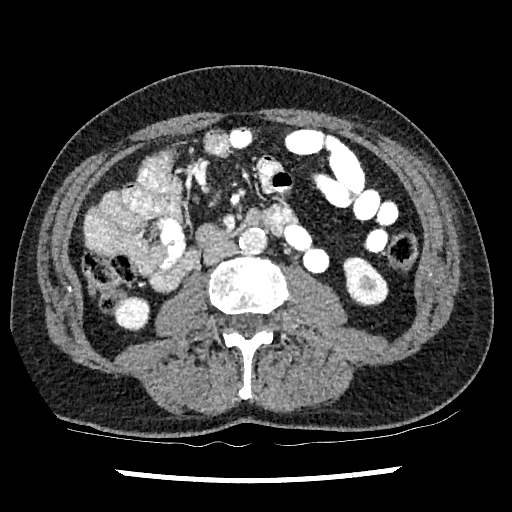

CT scan slice, Abdomen
2 kidney regions are located at x1=344, y1=258, x2=386, y2=303; x1=117, y1=299, x2=148, y2=327.